Slice index 523. 512x512. CT slice. Brain.
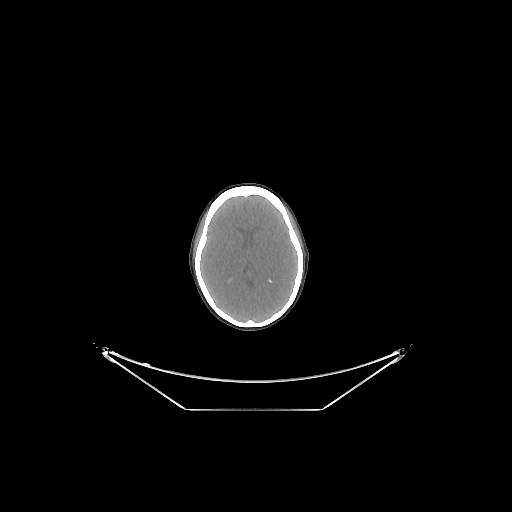 brain: {"x1": 200, "y1": 194, "x2": 297, "y2": 322}